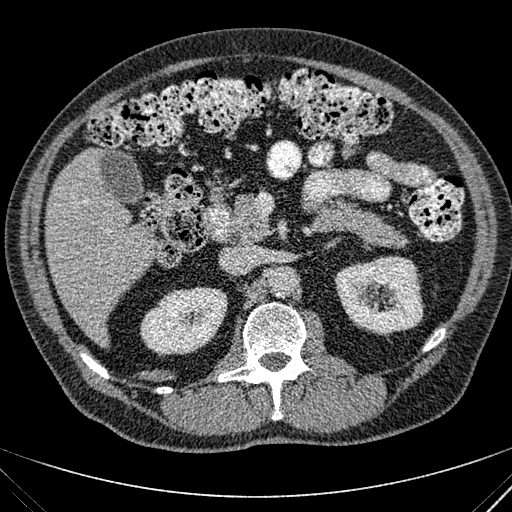
Abdomen. Computed tomography.

Liver = rect(45, 148, 156, 342).
Kidney = rect(335, 257, 422, 333); rect(140, 287, 227, 354).